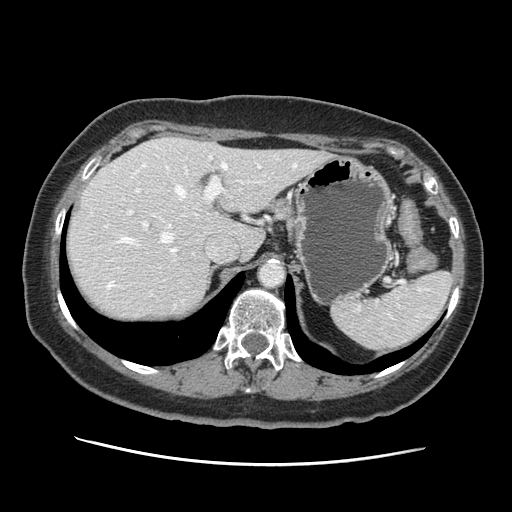
CT | Image size 512x512
• spleen: (332,273,450,350)